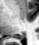

Magnetic resonance
The posterior hippocampus is at left=15, top=35, right=23, bottom=39.